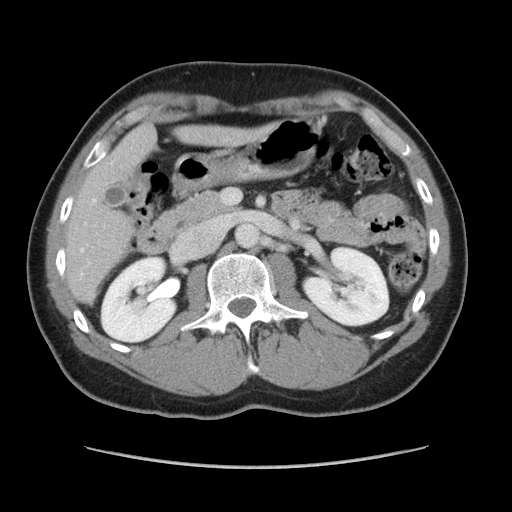
Abdomen, CT slice
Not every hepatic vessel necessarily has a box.
• hepatic vessel: x1=81, y1=248, x2=82, y2=251; x1=81, y1=273, x2=82, y2=278; x1=88, y1=262, x2=90, y2=265; x1=93, y1=199, x2=95, y2=203